FLAIR MRI.
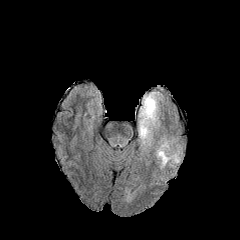
T1-weighted MRI.
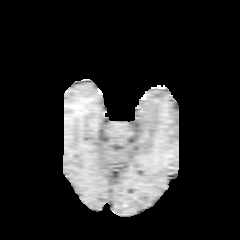
Post-contrast T1-weighted MR image.
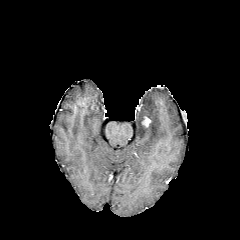
T2-weighted MR image.
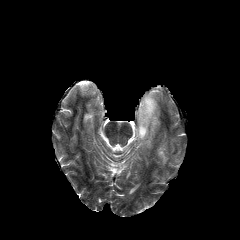
• enhancing tumor: <bbox>141, 116, 151, 127</bbox>
• edema: <bbox>137, 89, 163, 148</bbox>, <bbox>155, 140, 175, 166</bbox>